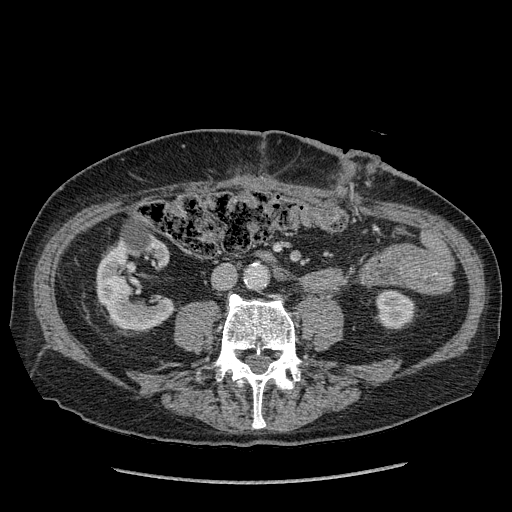
Abdomen. 512x512 px. CT slice.

Kidney — 376 290 413 328, 97 242 173 329, 146 239 168 266.